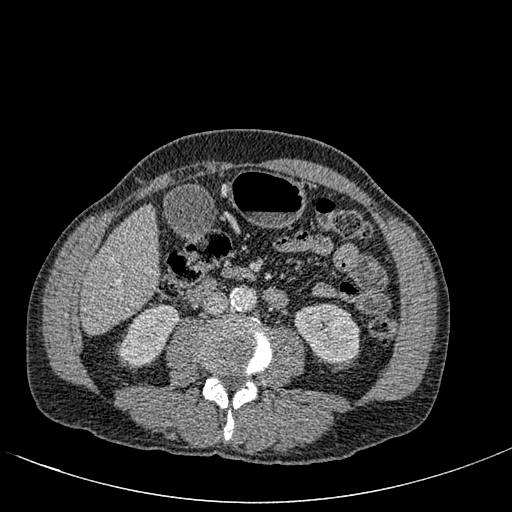

Image size 512x512 | Computed tomography

Kidney — (left=119, top=305, right=179, bottom=366), (left=295, top=304, right=358, bottom=363).
Liver — (left=80, top=204, right=158, bottom=331).